FLAIR MRI.
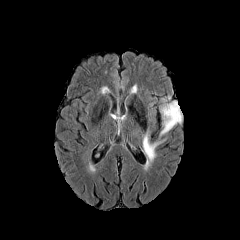
T1-weighted MRI.
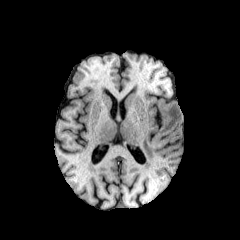
Post-contrast T1-weighted MR image.
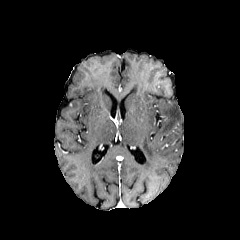
T2-weighted MR.
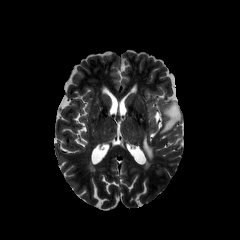
Edema — [x1=141, y1=134, x2=158, y2=166], [x1=160, y1=102, x2=182, y2=135].